Image width 430 mm, Image size 512x512, CT scan slice, Abdomen

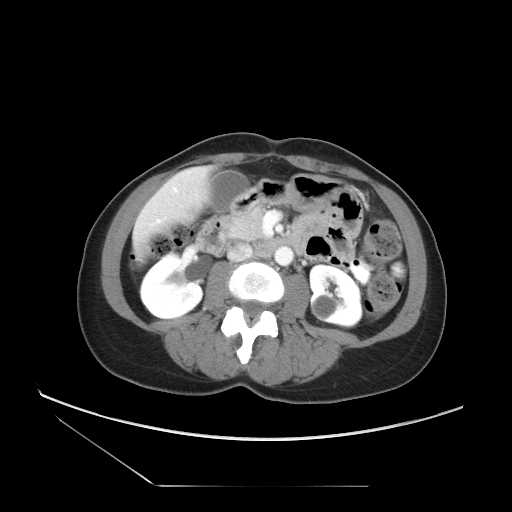

Pancreas at (left=229, top=210, right=265, bottom=239).